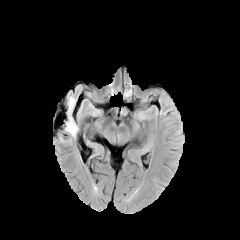
FLAIR MR.
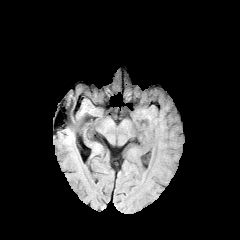
Same slice, T1-weighted MRI.
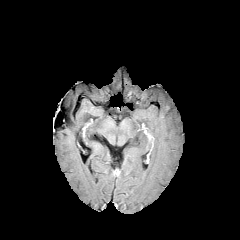
Post-contrast T1-weighted magnetic resonance.
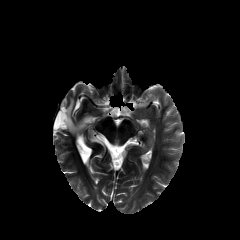
T2-weighted MR.
edema: [x1=64, y1=96, x2=78, y2=138]